FLAIR MR.
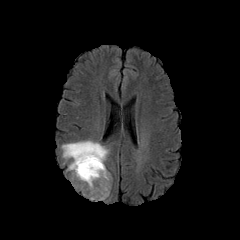
T1-weighted magnetic resonance.
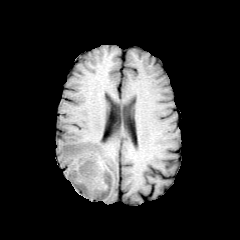
Post-contrast T1-weighted MR image.
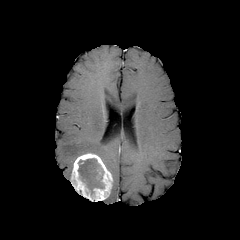
T2-weighted magnetic resonance.
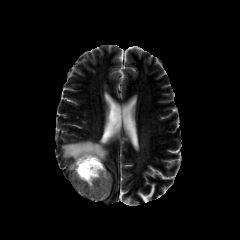
Brain
<segmentation>
  <edema>bbox(61, 140, 109, 172)</edema>
  <non-enhancing_tumor_core>bbox(78, 158, 103, 188)</non-enhancing_tumor_core>
  <enhancing_tumor>bbox(70, 153, 112, 201)</enhancing_tumor>
</segmentation>